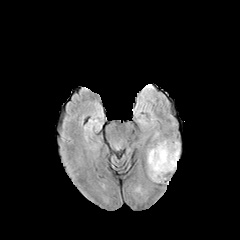
FLAIR MR.
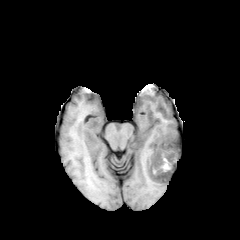
Same slice, T1-weighted MRI.
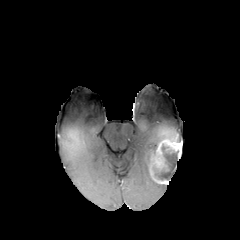
Same slice, post-contrast T1-weighted MR.
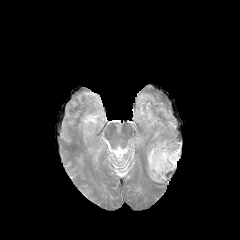
T2-weighted magnetic resonance.
The enhancing tumor is at x1=157 y1=139 x2=182 y2=160. The non-enhancing tumor core appears at x1=147 y1=143 x2=179 y2=183. The edema is bounded by x1=147 y1=131 x2=162 y2=159.